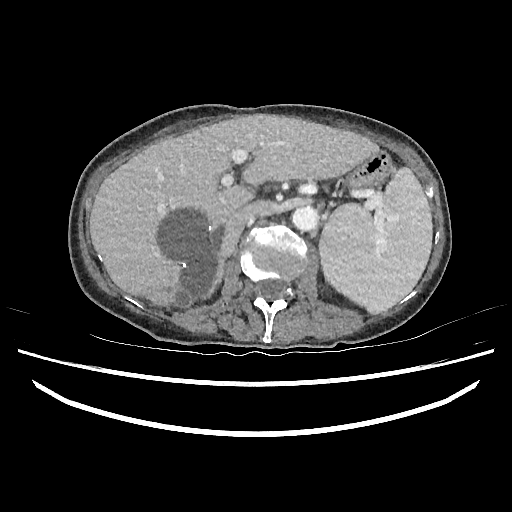

512x512 px, Computed tomography
{"liver_lesion": ["<box>159,210,223,304</box>"], "liver": ["<box>90,116,374,305</box>", "<box>206,262,220,293</box>"]}